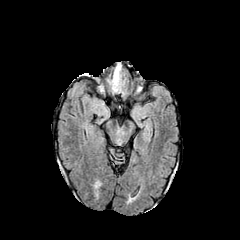
FLAIR MRI.
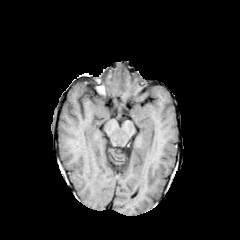
T1-weighted MRI.
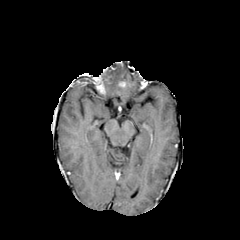
Same slice, post-contrast T1-weighted MR.
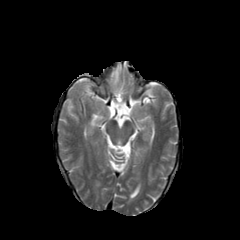
T2-weighted MR of the same slice.
240x240
Findings:
- edema: {"x1": 107, "y1": 62, "x2": 123, "y2": 92}